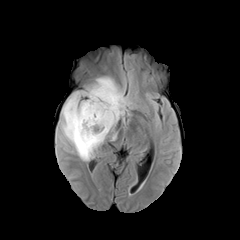
FLAIR magnetic resonance.
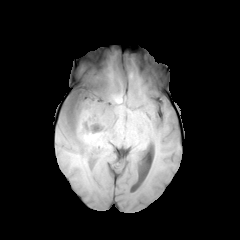
T1-weighted MR image.
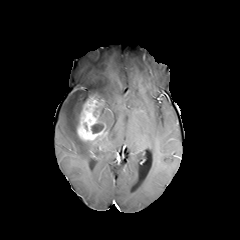
Post-contrast T1-weighted magnetic resonance.
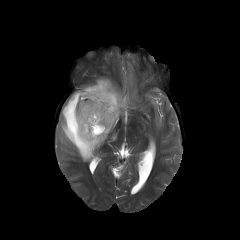
T2-weighted MR of the same slice.
Brain
Annotated regions:
* edema: {"x1": 55, "y1": 77, "x2": 132, "y2": 161}
* enhancing tumor: {"x1": 77, "y1": 97, "x2": 107, "y2": 143}
* non-enhancing tumor core: {"x1": 93, "y1": 95, "x2": 104, "y2": 116}, {"x1": 91, "y1": 114, "x2": 104, "y2": 133}